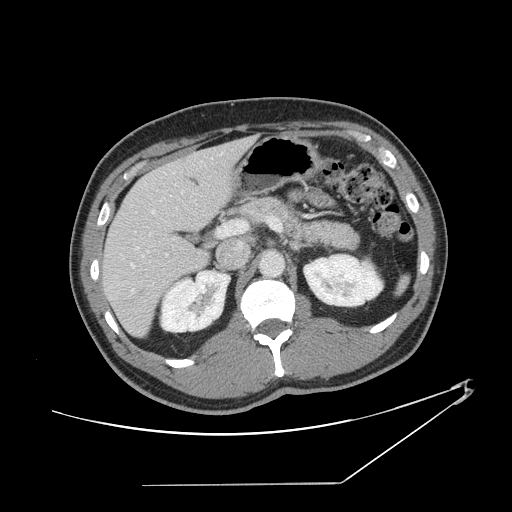 CT scan slice. Liver.
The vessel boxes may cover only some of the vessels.
8 hepatic vessel regions are bounded by bbox(152, 211, 153, 212); bbox(131, 264, 134, 267); bbox(131, 290, 133, 291); bbox(165, 254, 167, 255); bbox(220, 153, 222, 155); bbox(136, 248, 138, 249); bbox(142, 254, 144, 256); bbox(160, 199, 163, 200).